Abdomen. CT slice.

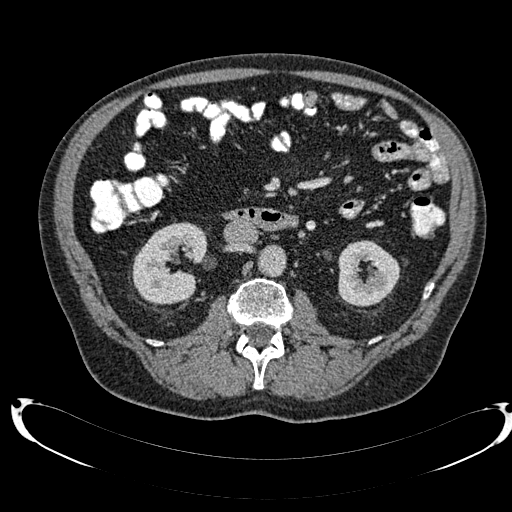
Annotated regions:
- kidney: (left=338, top=240, right=399, bottom=306), (left=133, top=222, right=206, bottom=304)